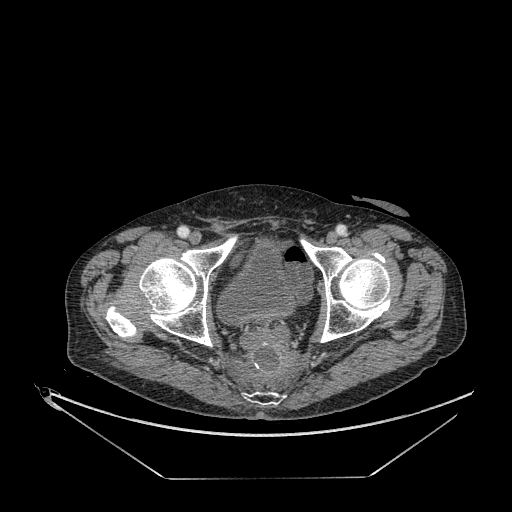

CT slice | 512x512 | Lower abdomen
The urinary bladder is at region(216, 238, 298, 324).